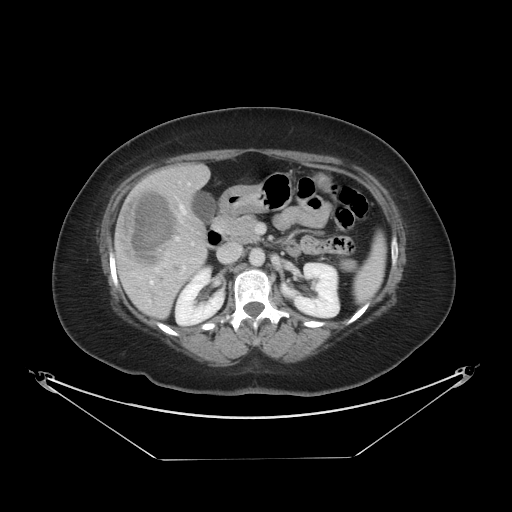

CT image; Abdomen
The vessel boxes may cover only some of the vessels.
Segmented structures:
* liver tumor: bbox(121, 192, 178, 266)
* hepatic vessel: bbox(175, 237, 180, 241); bbox(155, 268, 157, 270); bbox(150, 280, 153, 283); bbox(180, 205, 185, 213); bbox(191, 242, 194, 245)